FLAIR MRI.
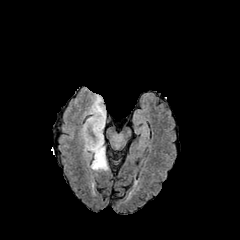
T1-weighted MR.
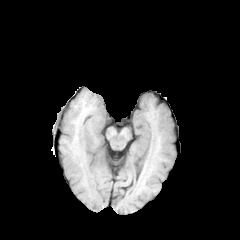
Post-contrast T1-weighted MRI.
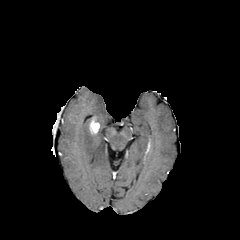
T2-weighted MR image.
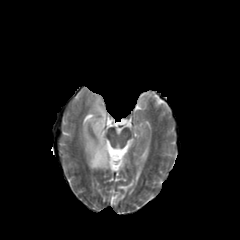
Head
The enhancing tumor is located at <bbox>90, 117, 99, 133</bbox>. The edema appears at <bbox>80, 94, 109, 171</bbox>.